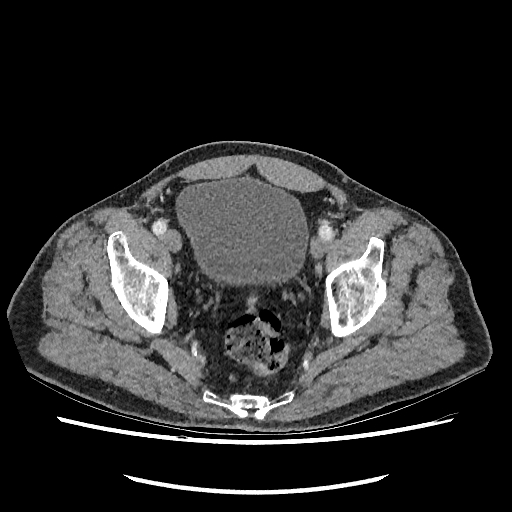
Pelvis. CT.
• urinary bladder: 176:176:308:284